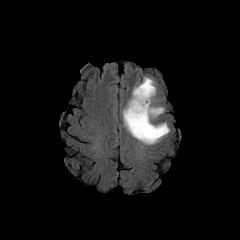
FLAIR MRI.
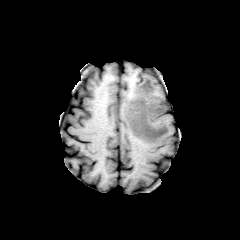
T1-weighted magnetic resonance.
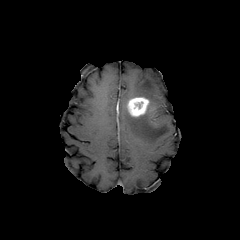
Same slice, post-contrast T1-weighted MR image.
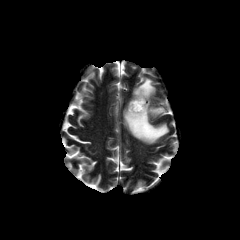
T2-weighted MR.
The enhancing tumor appears at box(126, 96, 157, 117). 2 edema regions are located at box(133, 77, 155, 105); box(122, 105, 169, 144).